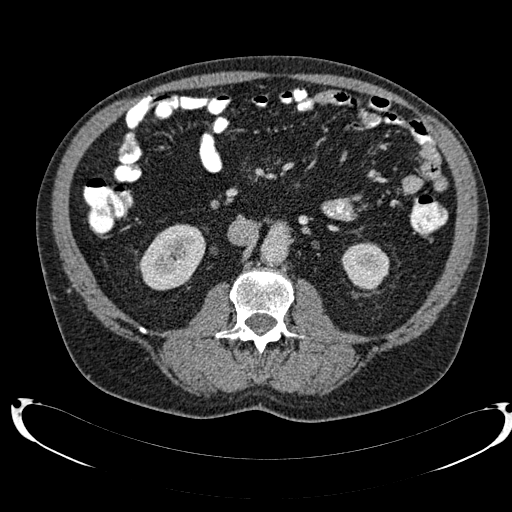 Abdomen; CT slice
Kidney = box(342, 243, 388, 289); box(139, 224, 205, 290).